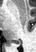

Hippocampus, MRI, 36x52 px

• posterior hippocampus: 13,40,19,43